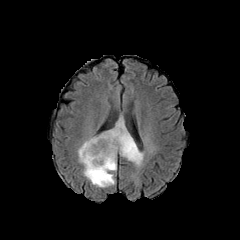
FLAIR magnetic resonance.
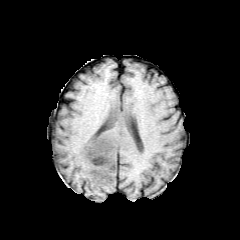
Same slice, T1-weighted MR.
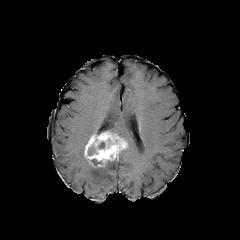
Post-contrast T1-weighted magnetic resonance.
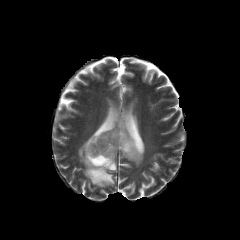
T2-weighted MR.
Image size 240x240, Head
Enhancing tumor: bounding box 84:131:128:167.
Edema: bounding box 108:114:144:166, 77:134:116:188.